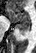

Magnetic resonance; Hippocampus; Image size 36x53
Anterior hippocampus at (x1=7, y1=9, x2=29, y2=22).
Posterior hippocampus at (x1=16, y1=23, x2=29, y2=34).